512x512 px, CT slice 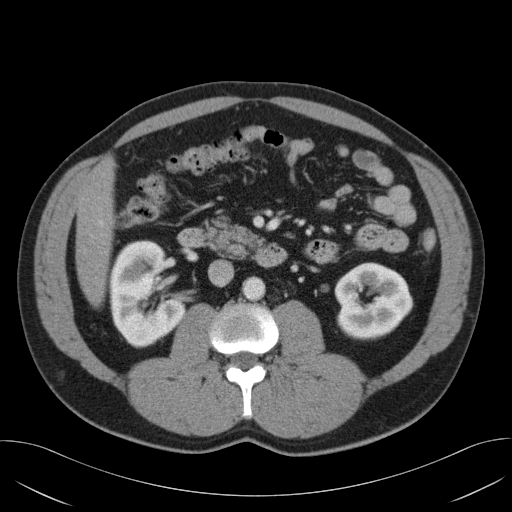

pancreas: (x1=202, y1=215, x2=266, y2=258)